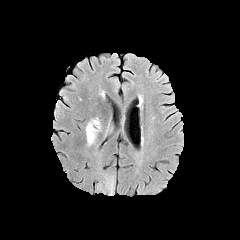
FLAIR magnetic resonance.
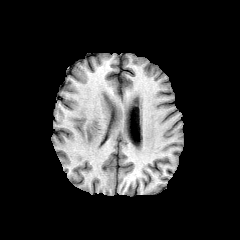
T1-weighted MR image.
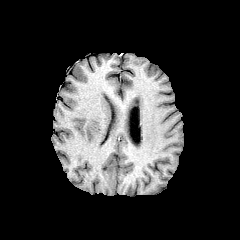
Post-contrast T1-weighted MRI.
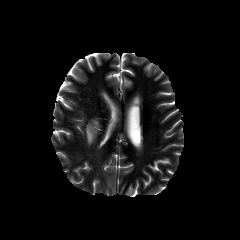
T2-weighted magnetic resonance of the same slice.
Image size 240x240.
The edema is bounded by 86 118 101 146.